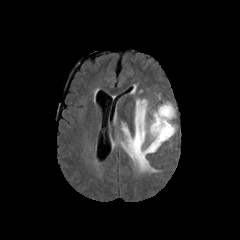
FLAIR MRI.
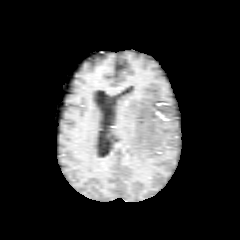
Same slice, T1-weighted MR image.
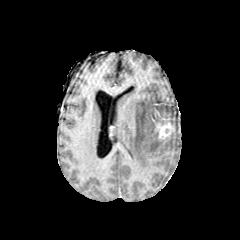
Post-contrast T1-weighted MR.
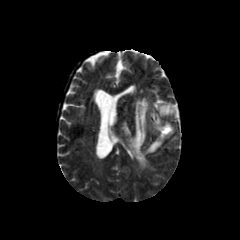
Same slice, T2-weighted MR.
Brain
enhancing tumor: (left=154, top=121, right=174, bottom=139) | edema: (left=121, top=99, right=175, bottom=171)